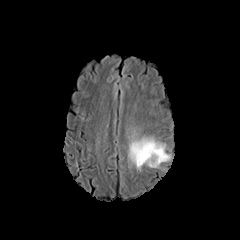
FLAIR MR image.
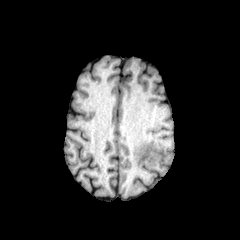
T1-weighted magnetic resonance of the same slice.
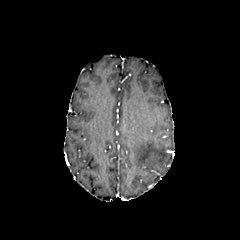
Post-contrast T1-weighted magnetic resonance.
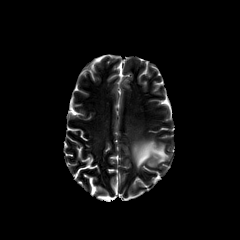
T2-weighted MR of the same slice.
240x240 px
The edema is at box=[130, 139, 169, 167].